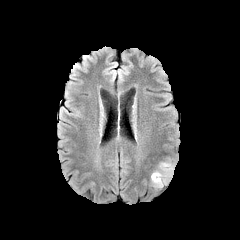
FLAIR MR.
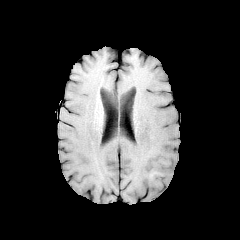
T1-weighted MR image.
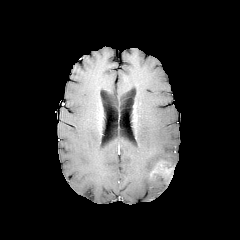
Post-contrast T1-weighted MR of the same slice.
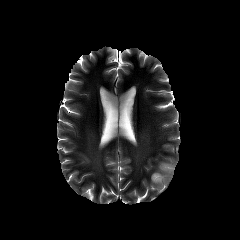
T2-weighted MRI of the same slice.
The edema is bounded by [151,158,175,189].